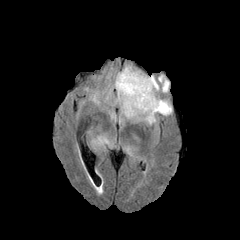
FLAIR MR image.
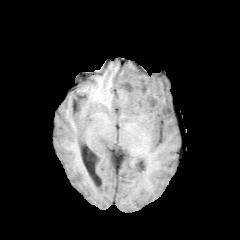
T1-weighted MRI.
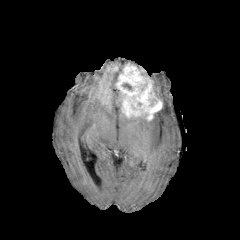
Post-contrast T1-weighted MRI.
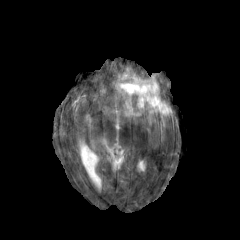
T2-weighted magnetic resonance.
Head
Segmented structures:
- edema: 89,69,172,125; 95,134,113,148
- enhancing tumor: 115,63,162,121; 102,90,111,109
- non-enhancing tumor core: 122,83,133,91